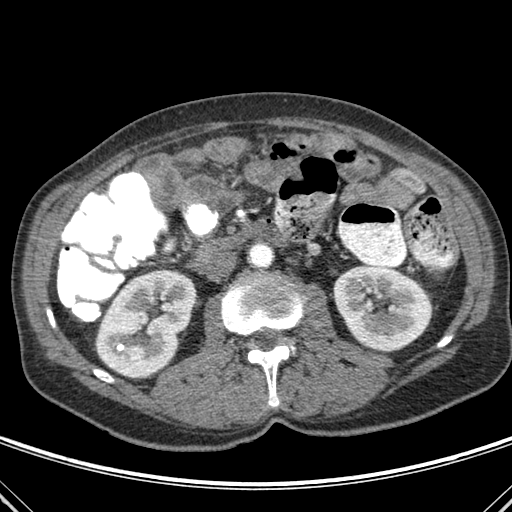

512x512 px, Abdomen, CT scan slice
bone:
  - 93:369:113:382
  - 47:310:54:327
  - 222:271:303:334
  - 437:335:451:347
  - 248:343:295:406
  - 236:210:244:217
kidney:
  - 334:265:430:350
  - 97:274:195:377